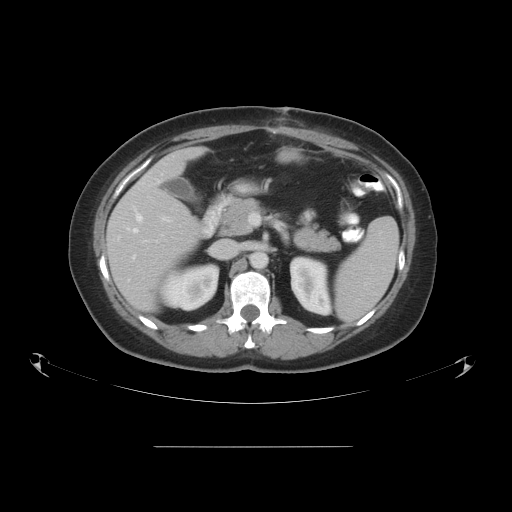
Computed tomography | Liver
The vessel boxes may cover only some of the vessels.
9 hepatic vessel regions appear at 141,173,150,184; 128,279,129,280; 150,179,160,185; 161,216,171,220; 128,228,138,232; 144,239,158,242; 118,236,120,239; 133,206,142,221; 132,254,135,260.